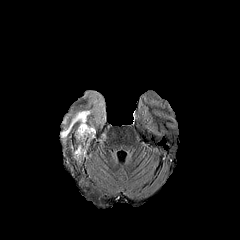
FLAIR MR image.
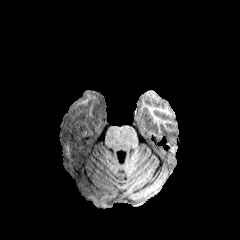
T1-weighted MR.
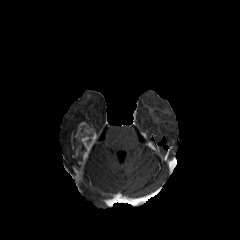
Post-contrast T1-weighted MR image of the same slice.
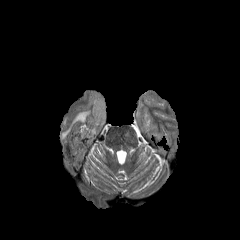
T2-weighted MRI of the same slice.
{
  "enhancing_tumor": [
    "[x1=70, y1=121, x2=96, y2=164]"
  ],
  "edema": [
    "[x1=60, y1=91, x2=106, y2=147]"
  ]
}